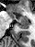
35x47 | MRI
{"posterior_hippocampus": ["16, 21, 28, 28"], "anterior_hippocampus": ["9, 13, 28, 20"]}